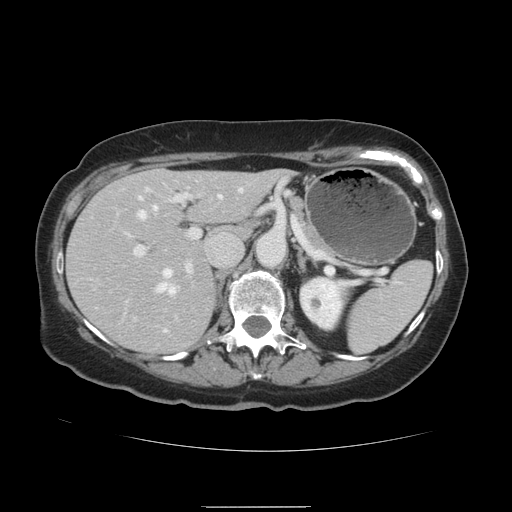
CT scan slice
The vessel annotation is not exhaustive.
hepatic vessel: x1=136, y1=211, x2=144, y2=218; x1=166, y1=192, x2=190, y2=201; x1=152, y1=205, x2=156, y2=209; x1=134, y1=246, x2=144, y2=255; x1=185, y1=262, x2=190, y2=272; x1=217, y1=195, x2=220, y2=198; x1=186, y1=229, x2=198, y2=238; x1=145, y1=187, x2=149, y2=191; x1=155, y1=282, x2=174, y2=295; x1=137, y1=197, x2=141, y2=199; x1=162, y1=269, x2=171, y2=280; x1=126, y1=233, x2=130, y2=236; x1=163, y1=328, x2=166, y2=331; x1=238, y1=187, x2=242, y2=191